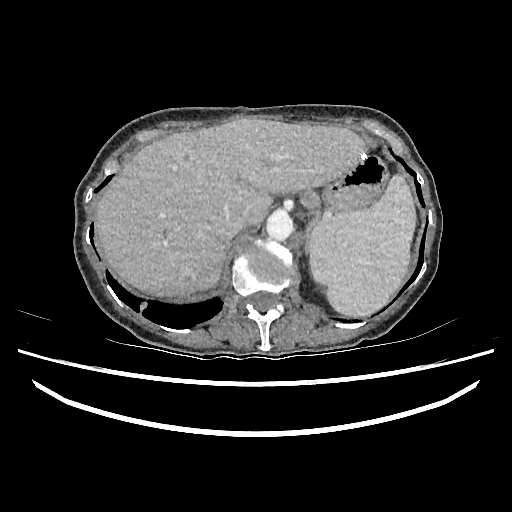
Computed tomography. 512x512.
The liver lies within <bbox>98, 118, 365, 295</bbox>.